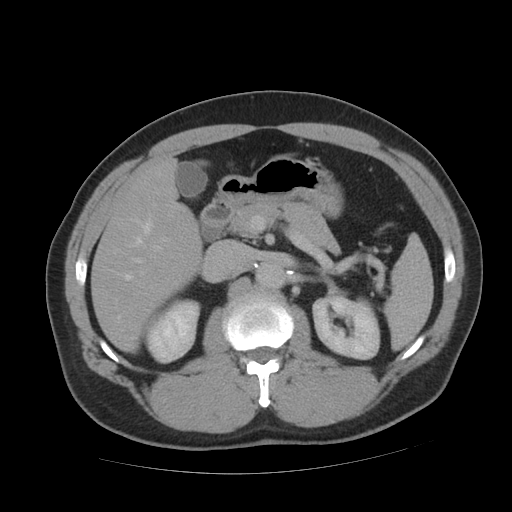

Computed tomography.

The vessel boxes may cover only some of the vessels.
hepatic_vessel:
  - left=135, top=219, right=151, bottom=234
  - left=139, top=271, right=144, bottom=274
  - left=154, top=246, right=159, bottom=248
  - left=131, top=258, right=141, bottom=262
  - left=130, top=236, right=142, bottom=246
  - left=118, top=272, right=133, bottom=281
  - left=116, top=319, right=121, bottom=322